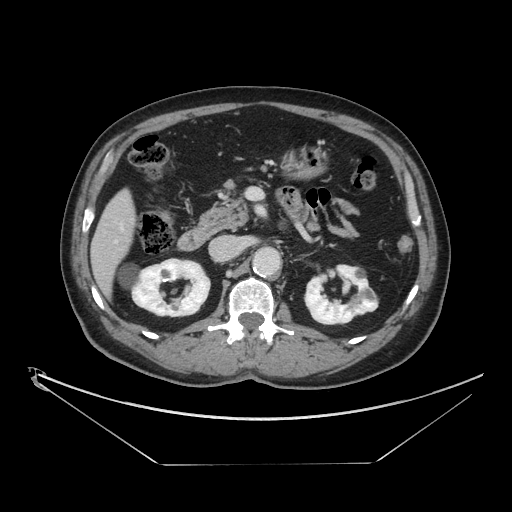

512x512 px | Liver | Computed tomography
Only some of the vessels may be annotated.
2 hepatic vessel regions are located at <bbox>115, 240, 116, 242</bbox>, <bbox>121, 226, 123, 231</bbox>.